FLAIR MR.
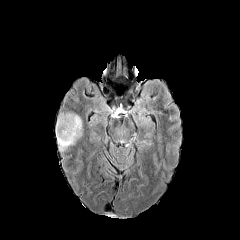
T1-weighted magnetic resonance.
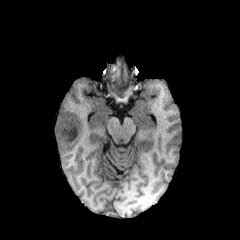
Post-contrast T1-weighted magnetic resonance.
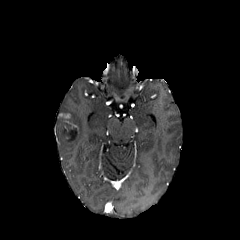
T2-weighted MRI.
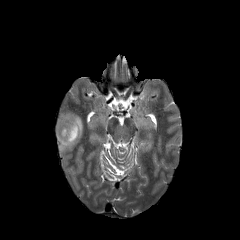
Head.
Findings:
• edema: x1=56, y1=114, x2=83, y2=153
• enhancing tumor: x1=58, y1=113, x2=70, y2=118
• non-enhancing tumor core: x1=57, y1=115, x2=78, y2=142